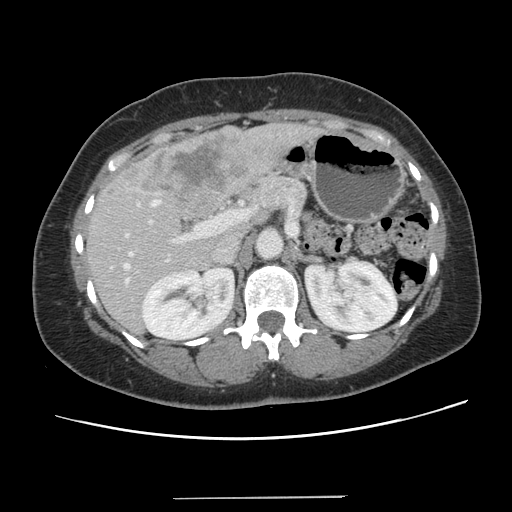
Liver | Computed tomography
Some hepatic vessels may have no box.
Liver tumor: 122:132:249:206.
Hepatic vessel: 125:278:129:283, 174:222:208:242, 129:252:132:255, 124:264:129:268, 149:220:151:223, 240:201:242:204, 137:202:139:205, 211:210:248:230, 126:234:128:236, 151:200:159:205.